Slice 387 of 677. Field of view 367x367 mm. CT scan slice. 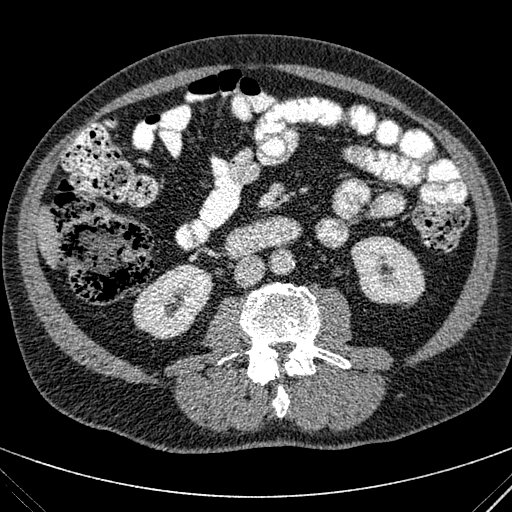

kidney:
  - <bbox>133, 265, 212, 338</bbox>
  - <bbox>351, 237, 424, 303</bbox>
liver:
  - <bbox>36, 205, 58, 268</bbox>